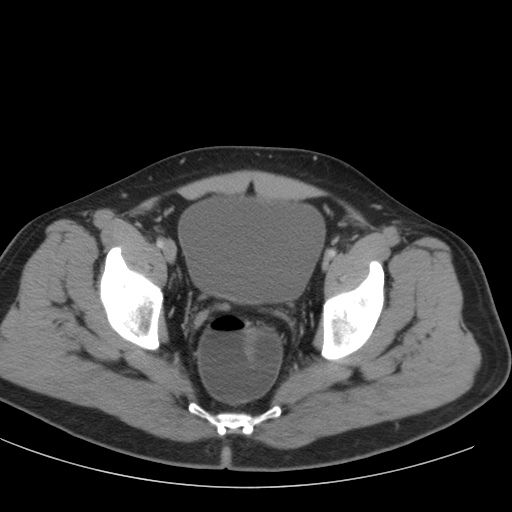 Image size 512x512 | CT image
urinary_bladder:
  - box(180, 192, 325, 303)